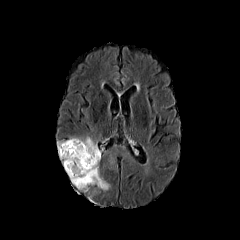
FLAIR MR.
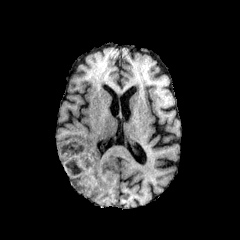
T1-weighted MR image.
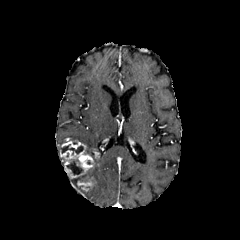
Post-contrast T1-weighted MRI.
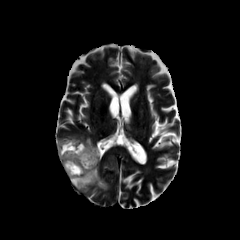
T2-weighted MRI.
Head. 240x240.
Findings:
- enhancing tumor: (x1=60, y1=139, x2=95, y2=178), (x1=77, y1=176, x2=96, y2=192), (x1=92, y1=149, x2=99, y2=161)
- edema: (x1=70, y1=136, x2=101, y2=159), (x1=70, y1=164, x2=109, y2=192)
- non-enhancing tumor core: (x1=66, y1=159, x2=83, y2=176), (x1=61, y1=144, x2=83, y2=154)